FLAIR magnetic resonance.
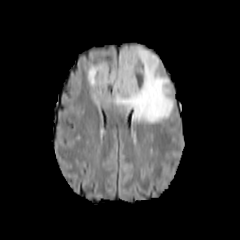
T1-weighted MR.
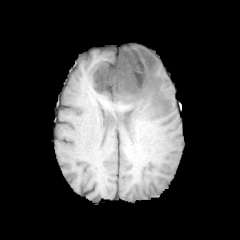
Post-contrast T1-weighted MR.
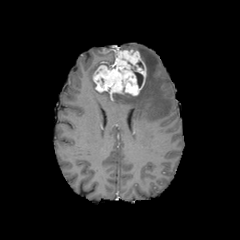
T2-weighted MR image.
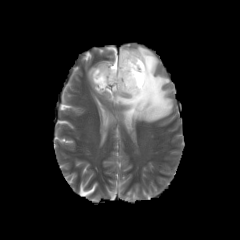
Image size 240x240
Non-enhancing tumor core: bounding box rect(133, 71, 143, 87).
Edema: bounding box rect(109, 47, 173, 123); rect(87, 61, 106, 94).
Enhancing tumor: bounding box rect(92, 46, 146, 95).